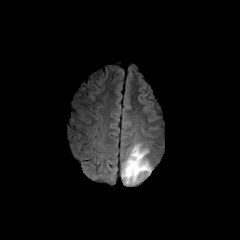
FLAIR MR.
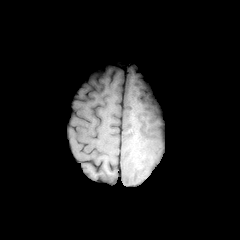
T1-weighted MR.
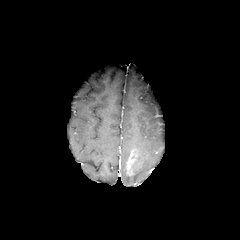
Post-contrast T1-weighted MR image.
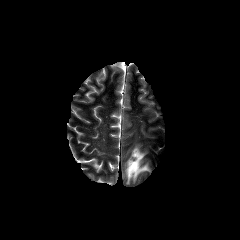
Same slice, T2-weighted MR image.
Brain.
Findings:
• edema: region(121, 143, 150, 184)
• enhancing tumor: region(126, 150, 139, 176)